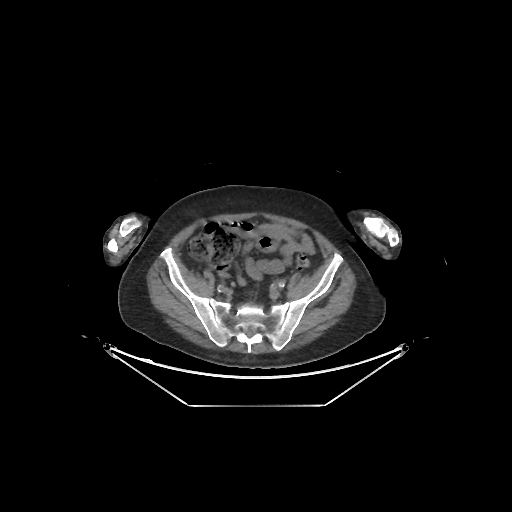
CT scan slice

* bone: 107:238:117:252, 364:217:398:246, 119:218:139:237, 161:248:342:352